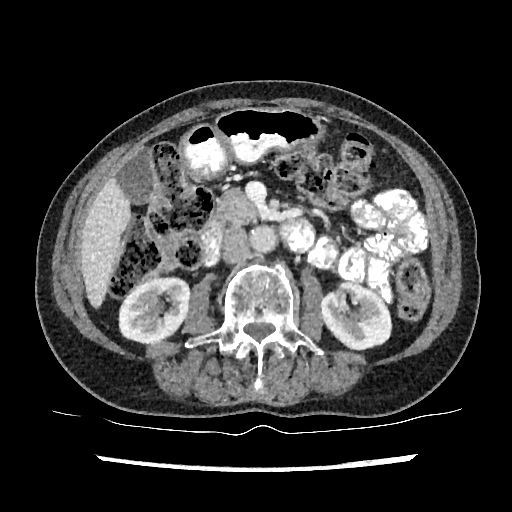
CT image.

Liver: bounding box (81, 181, 130, 306).
Kidney: bounding box (120, 279, 188, 344), (322, 284, 390, 348).